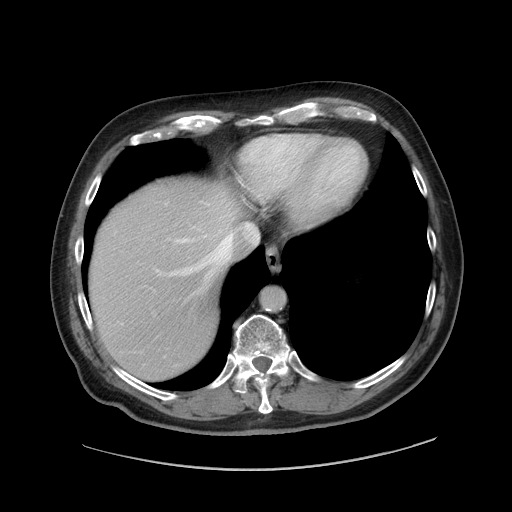 Abdomen. Computed tomography.
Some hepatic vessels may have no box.
Hepatic vessel: bounding box [x1=220, y1=209, x2=232, y2=218], [x1=171, y1=231, x2=233, y2=283], [x1=176, y1=238, x2=192, y2=243], [x1=236, y1=223, x2=258, y2=244], [x1=197, y1=289, x2=201, y2=291], [x1=201, y1=202, x2=208, y2=205], [x1=155, y1=269, x2=159, y2=275], [x1=167, y1=238, x2=168, y2=239], [x1=204, y1=235, x2=206, y2=236], [x1=218, y1=230, x2=221, y2=232].